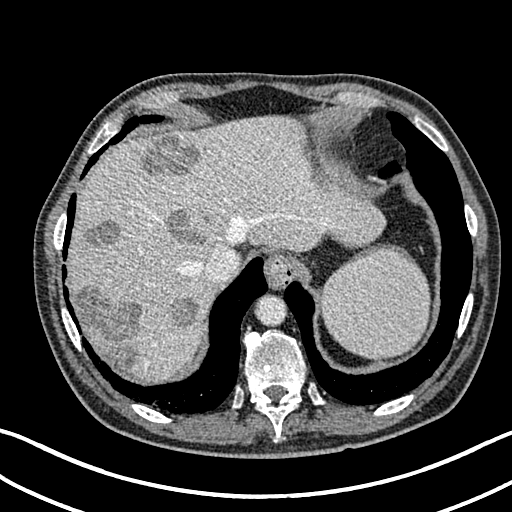
Abdomen; CT image
Segmented structures:
* liver: [x1=69, y1=116, x2=384, y2=379]
* hepatic lesion: [x1=84, y1=221, x2=119, y2=249], [x1=168, y1=298, x2=196, y2=327], [x1=140, y1=136, x2=198, y2=177], [x1=167, y1=209, x2=206, y2=245], [x1=75, y1=288, x2=142, y2=367]